Brain; Slice 93/155
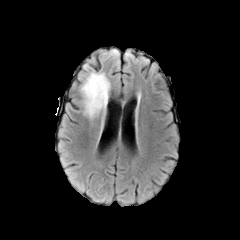
FLAIR MRI.
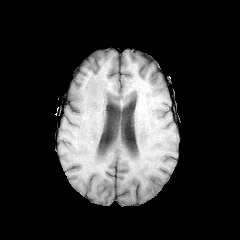
T1-weighted MRI.
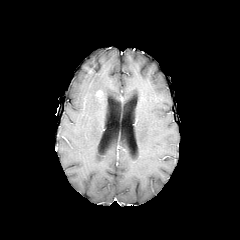
Post-contrast T1-weighted magnetic resonance of the same slice.
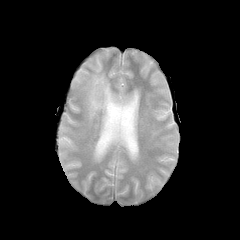
Same slice, T2-weighted MR image.
* edema: {"x1": 79, "y1": 68, "x2": 110, "y2": 130}